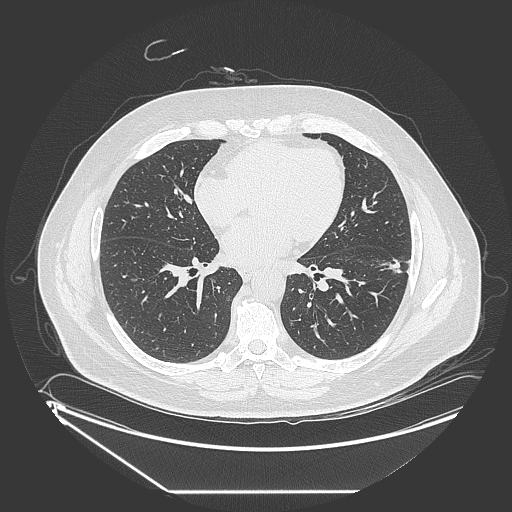
CT slice
The lung tumor lies within l=389, t=261, r=399, b=272.